Slice index 196, Image width 388 mm, CT, 512x512 px 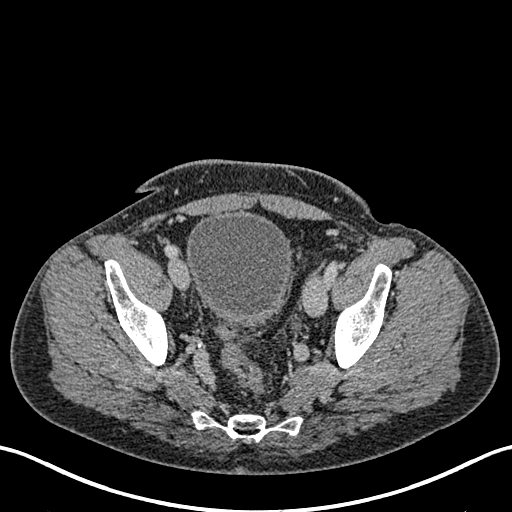 Urinary bladder at (186, 214, 292, 329).